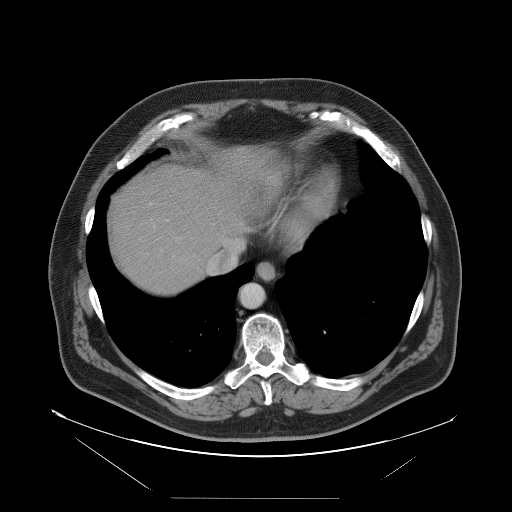
Computed tomography. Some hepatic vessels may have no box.
Hepatic vessel at <bbox>223, 238, 229, 245</bbox>.